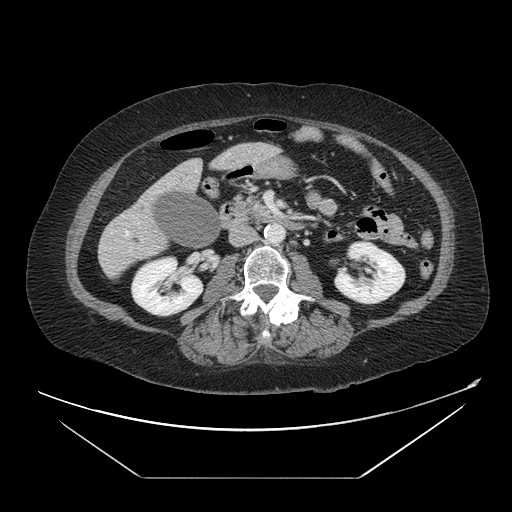 Computed tomography. Abdomen. 512x512 px.

{
  "pancreas": [
    "(249, 203, 271, 219)"
  ]
}